FLAIR MRI.
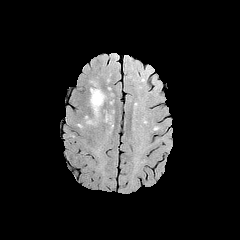
T1-weighted MR.
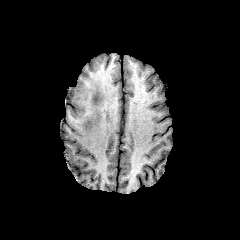
Post-contrast T1-weighted MR.
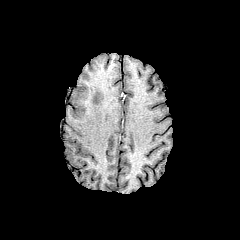
T2-weighted MR image.
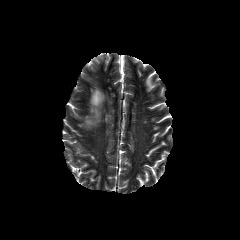
Brain
Edema — rect(85, 79, 106, 127).